FLAIR MR.
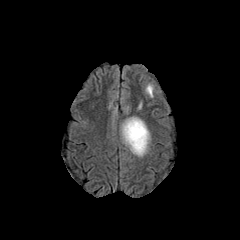
T1-weighted MRI.
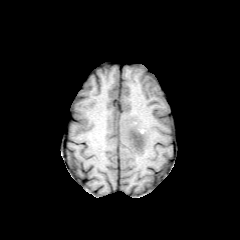
Post-contrast T1-weighted magnetic resonance.
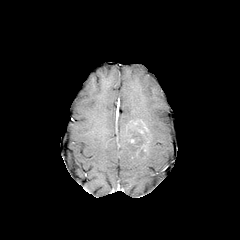
T2-weighted MRI.
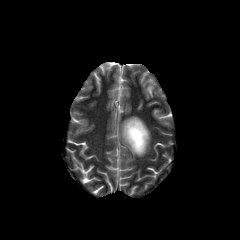
Head
The edema lies within [120, 116, 150, 156]. The enhancing tumor is located at [130, 122, 148, 134]. The non-enhancing tumor core appears at [128, 129, 149, 153].